CT.
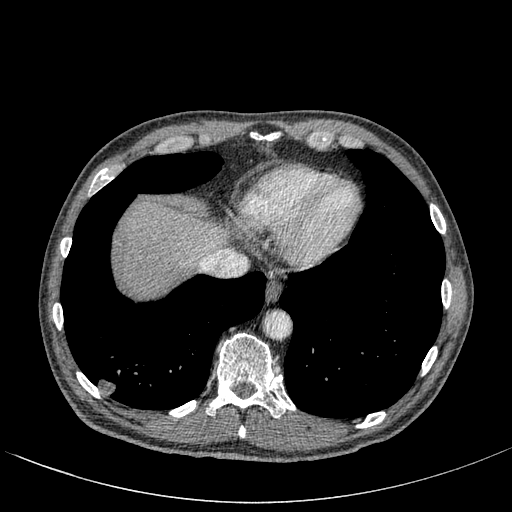

The liver is bounded by (x1=115, y1=202, x2=225, y2=297).